FLAIR MRI.
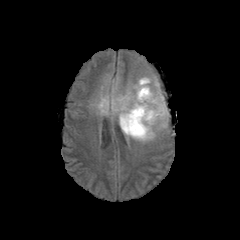
T1-weighted magnetic resonance.
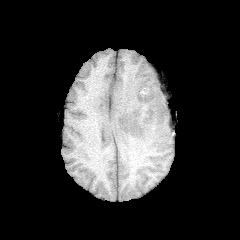
Post-contrast T1-weighted MR.
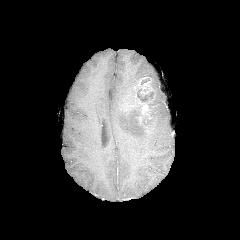
T2-weighted MR.
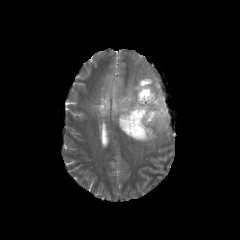
Brain | 240x240
Edema at l=152, t=82, r=166, b=111; l=127, t=78, r=141, b=92; l=95, t=90, r=169, b=143.
Non-enhancing tumor core at l=128, t=82, r=164, b=131; l=112, t=94, r=130, b=111.
Enhancing tumor at l=122, t=94, r=131, b=111; l=138, t=80, r=151, b=92; l=134, t=98, r=151, b=121.